Computed tomography | Field of view 390 mm wide, 5.00 mm slice spacing | Image size 512x512 | Liver

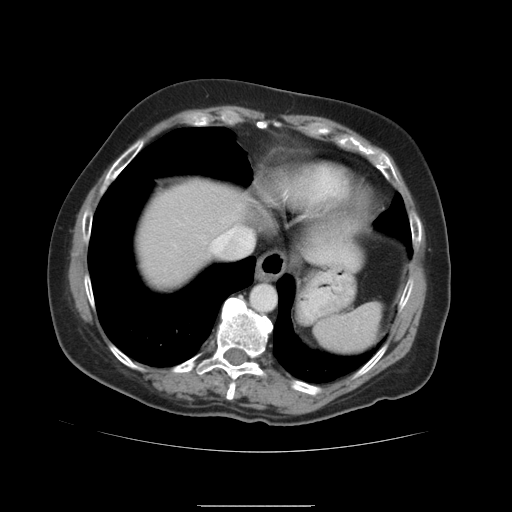 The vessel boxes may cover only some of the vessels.
Hepatic vessel at box=[210, 226, 253, 256]; box=[222, 222, 226, 222].